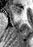

Hippocampus, Magnetic resonance
The anterior hippocampus lies within 10, 6, 21, 14.